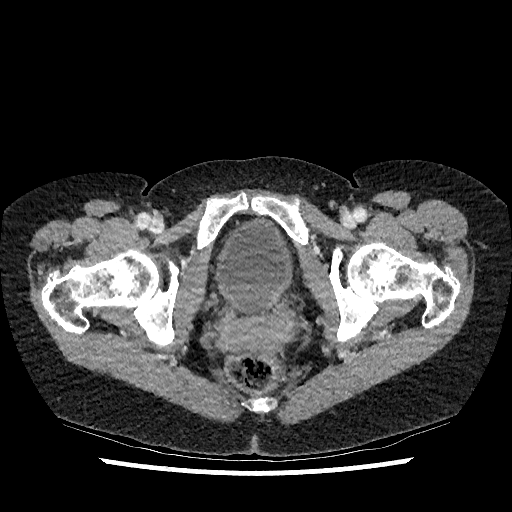 Image size 512x512, CT
The urinary bladder is bounded by 211:214:295:296.